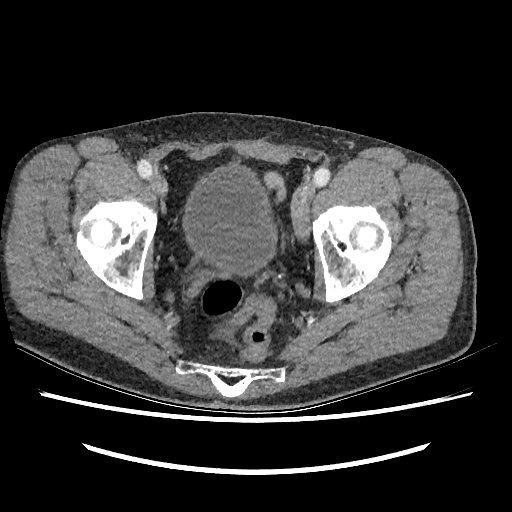
CT.

The urinary bladder lies within [186, 169, 271, 275].